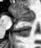 MR image | 41x48 px

Posterior hippocampus: left=15, top=17, right=34, bottom=22.
Anterior hippocampus: left=12, top=9, right=34, bottom=16.